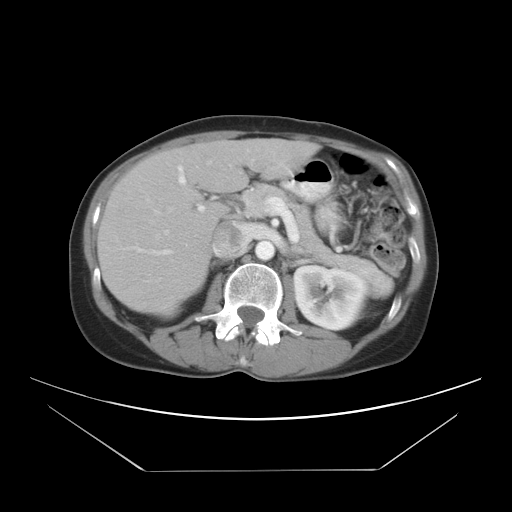

CT slice
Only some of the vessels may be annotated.
partial: true
hepatic_vessel:
  # 15 of 17 shown
  - (155,234,159,237)
  - (170,296,172,298)
  - (164,230,167,233)
  - (255,147,257,149)
  - (245,149,248,151)
  - (153,209,158,212)
  - (177,159,181,168)
  - (146,197,149,201)
  - (143,303,145,305)
  - (229,164,230,166)
  - (179,179,185,185)
  - (119,244,171,254)
  - (249,158,252,164)
  - (242,178,243,180)
  - (200,207,202,209)